Computed tomography
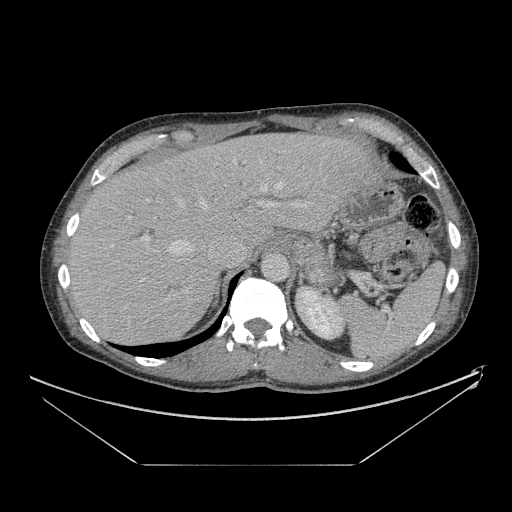

The pancreas is bounded by (342,250,351,259).